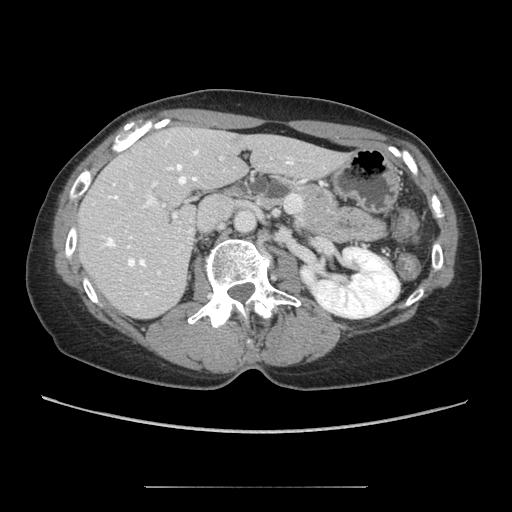 CT scan slice
pancreas: 239,172,339,232 | pancreatic tumor: 249,176,290,199